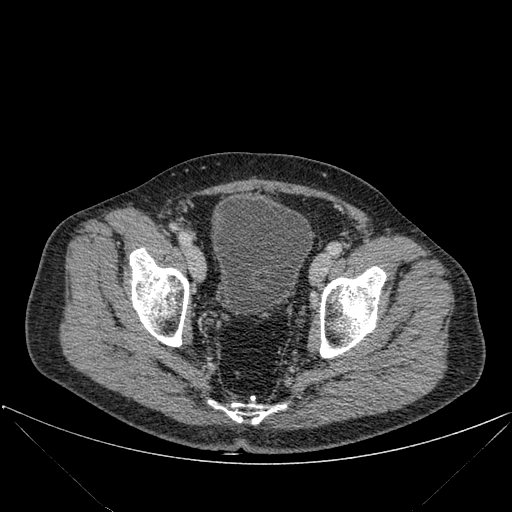 CT scan slice. Urinary bladder: [211,197,313,315].
Bone: [130,248,188,346], [208,400,286,424], [320,266,386,357].